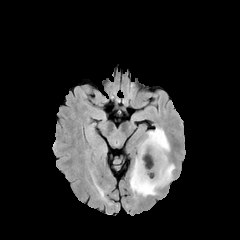
FLAIR MR.
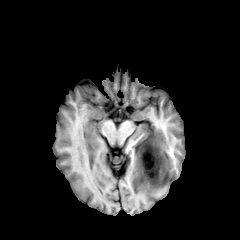
T1-weighted MR.
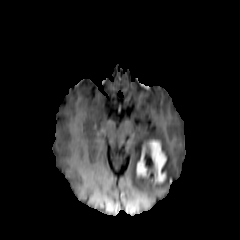
Post-contrast T1-weighted MR.
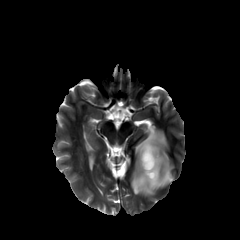
T2-weighted MR image of the same slice.
Brain.
enhancing_tumor:
  - rect(148, 140, 166, 183)
  - rect(136, 146, 148, 176)
non-enhancing_tumor_core:
  - rect(142, 143, 150, 155)
  - rect(142, 165, 154, 182)
edema:
  - rect(130, 127, 174, 196)